MR image | Field of view 400 mm wide, 1.37 mm slice spacing | Image size 320x320 | Heart
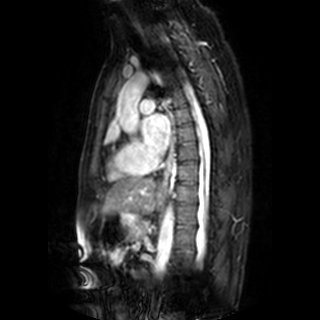

Left atrium — 143 114 170 153.